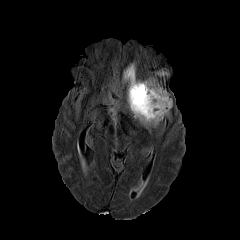
FLAIR MRI.
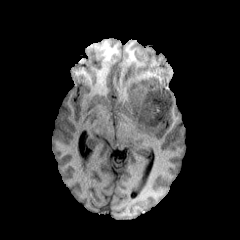
Same slice, T1-weighted MR.
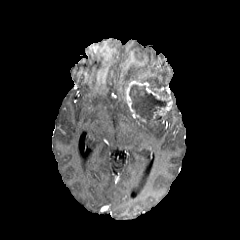
Same slice, post-contrast T1-weighted MRI.
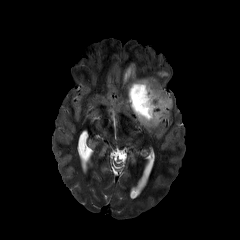
T2-weighted MR image of the same slice.
240x240 px | Head
The non-enhancing tumor core is bounded by l=129, t=84, r=170, b=122. 2 enhancing tumor regions are bounded by l=125, t=80, r=159, b=117; l=142, t=100, r=172, b=126. 4 edema regions are bounded by l=122, t=61, r=138, b=86; l=144, t=77, r=162, b=89; l=157, t=70, r=168, b=79; l=138, t=117, r=158, b=133.